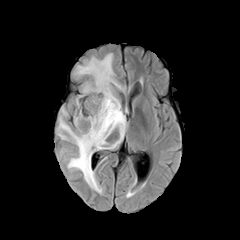
FLAIR magnetic resonance.
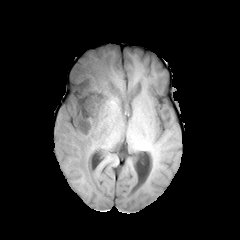
Same slice, T1-weighted MRI.
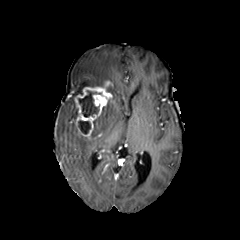
Same slice, post-contrast T1-weighted MR image.
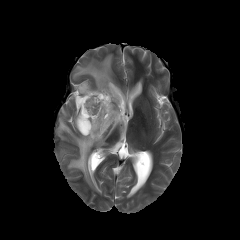
T2-weighted MR image.
Annotated regions:
- non-enhancing tumor core: [74,83,95,103], [100,80,111,91], [74,120,90,135], [78,91,97,117], [93,118,98,131]
- edema: [58,53,127,191]
- enhancing tumor: [75,84,112,137]